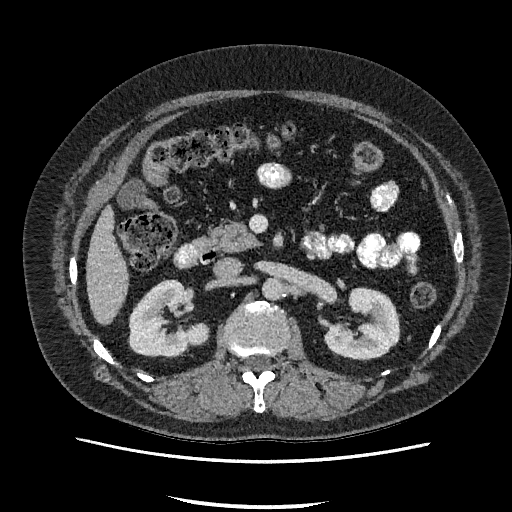
CT slice

Liver: <bbox>86, 206, 129, 324</bbox>.
Kidney: <bbox>130, 280, 206, 355</bbox>, <bbox>325, 289, 398, 358</bbox>.